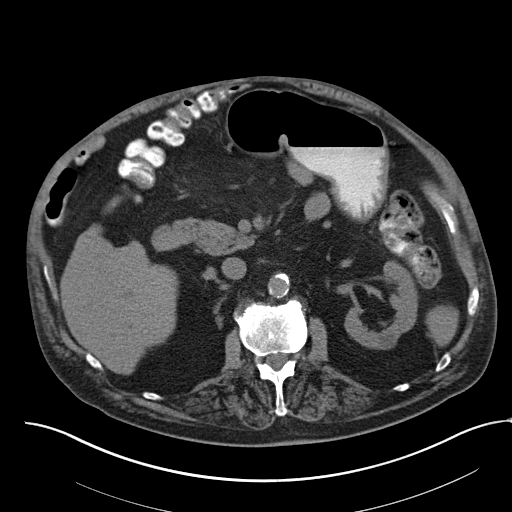
CT image. Segmented structures:
• spleen: left=428, top=307, right=456, bottom=344